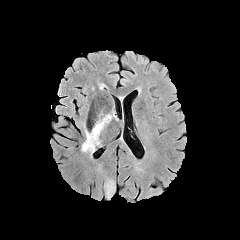
FLAIR MR image.
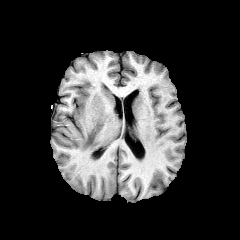
T1-weighted MR image of the same slice.
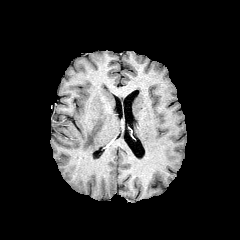
Post-contrast T1-weighted MRI of the same slice.
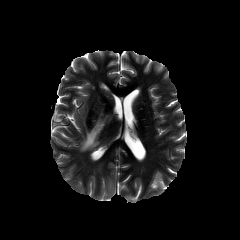
Same slice, T2-weighted MR.
Brain.
Edema: bounding box (left=81, top=111, right=115, bottom=153).